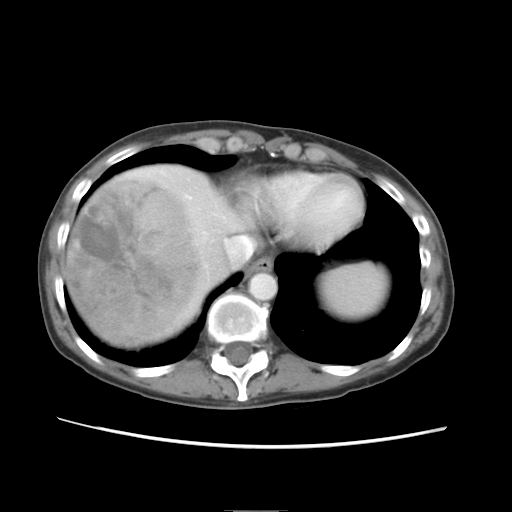

CT image
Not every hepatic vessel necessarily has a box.
Hepatic vessel: x1=185, y1=195, x2=190, y2=198.
Liver tumor: x1=66, y1=180, x2=203, y2=346.